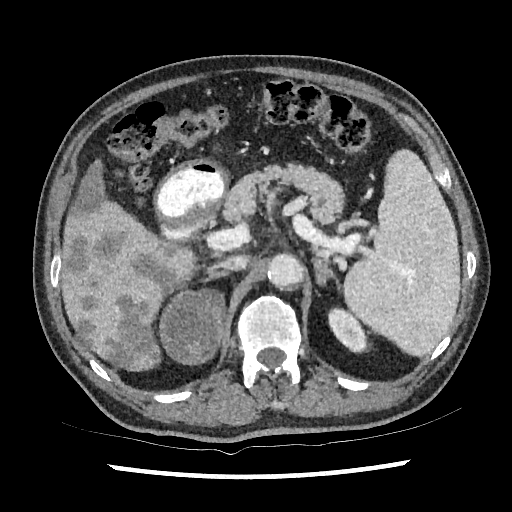 CT scan slice
kidney: (329, 309, 365, 351) | liver lesion: (90, 229, 129, 264), (132, 253, 179, 292), (74, 318, 96, 348), (69, 160, 104, 217), (153, 241, 181, 257), (62, 234, 88, 277), (85, 274, 102, 287), (80, 294, 101, 312), (104, 294, 159, 367) | liver: (60, 194, 197, 361), (127, 355, 154, 369)